Image width 411 mm | Computed tomography | Abdomen | Slice 91 of 154 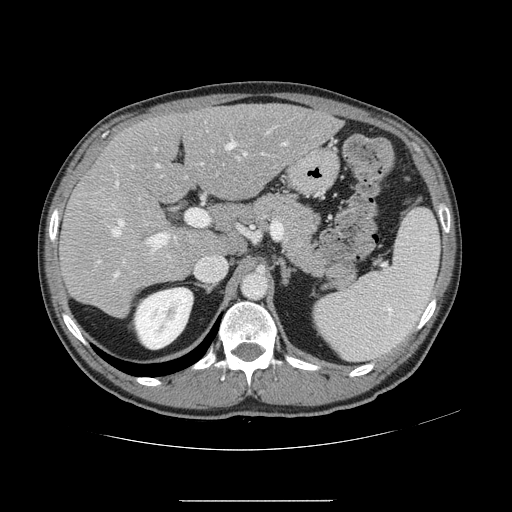

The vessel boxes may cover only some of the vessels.
The largest 15 hepatic vessel regions (of 21) appear at 243:152:245:155, 173:236:177:244, 115:180:118:186, 168:255:169:258, 225:137:235:149, 116:173:118:176, 186:209:204:226, 112:272:119:282, 274:126:276:127, 267:130:269:133, 148:233:168:253, 155:164:159:167, 282:142:286:145, 111:218:123:236, 97:260:100:262.